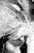

MRI | Hippocampus
Posterior hippocampus at left=14, top=36, right=24, bottom=46.